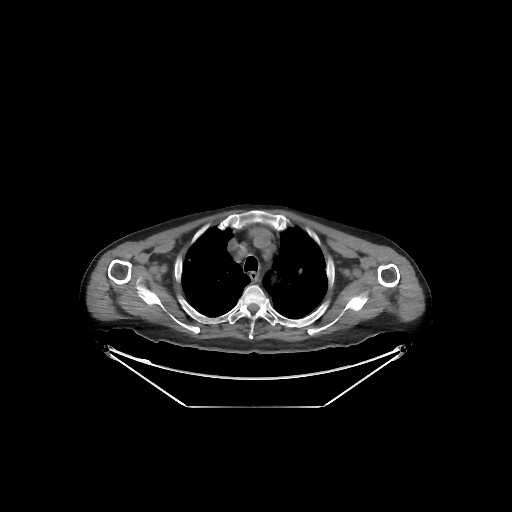 CT scan slice. Thorax. lung:
  - x1=262 y1=225 x2=327 y2=318
  - x1=181 y1=226 x2=257 y2=317
bone:
  - x1=136 y1=278 x2=163 y2=308
  - x1=173 y1=317 x2=199 y2=333
  - x1=175 y1=262 x2=181 y2=279
  - x1=308 y1=293 x2=367 y2=334
  - x1=179 y1=297 x2=192 y2=313
  - x1=219 y1=210 x2=288 y2=229
  - x1=293 y1=303 x2=327 y2=326
  - x1=108 y1=259 x2=131 y2=284
  - x1=377 y1=264 x2=399 y2=286
  - x1=233 y1=285 x2=279 y2=338